Slice 60 of 155; 240x240 px
FLAIR MR image.
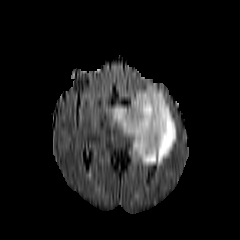
T1-weighted MRI.
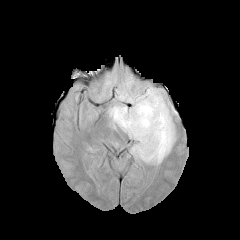
Post-contrast T1-weighted magnetic resonance.
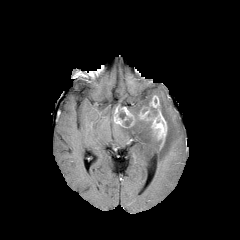
T2-weighted MR image.
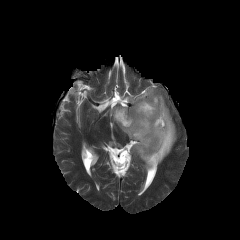
Enhancing tumor — 120, 107, 133, 125; 139, 95, 167, 145; 114, 107, 122, 125.
Non-enhancing tumor core — 142, 106, 157, 117; 118, 107, 131, 126.
Edema — 118, 85, 176, 166.